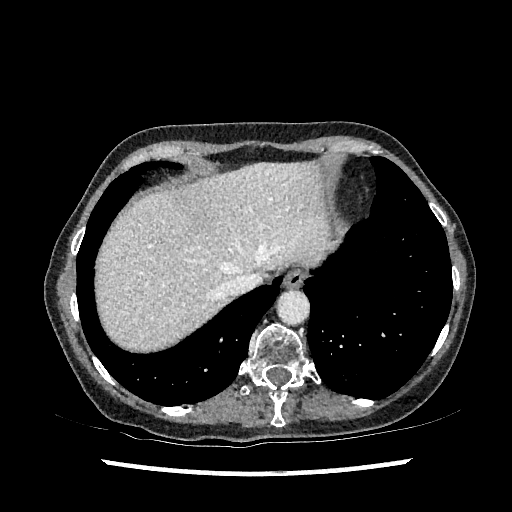
CT slice, Image size 512x512
The liver is located at x1=96 y1=163 x2=328 y2=348.